Slice 57/155. Brain.
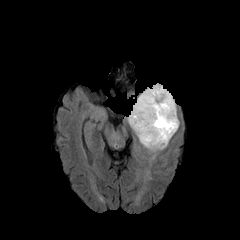
FLAIR MRI.
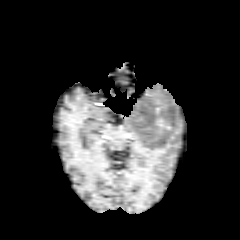
T1-weighted magnetic resonance.
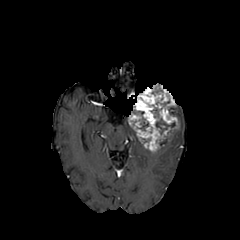
Post-contrast T1-weighted MR image of the same slice.
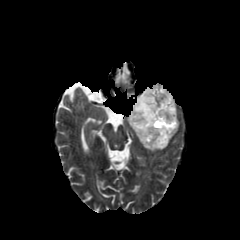
Same slice, T2-weighted MRI.
The enhancing tumor is located at x1=128, y1=84, x2=178, y2=150. The edema appears at x1=145, y1=121, x2=179, y2=154. 2 non-enhancing tumor core regions are located at x1=151, y1=106, x2=175, y2=133; x1=168, y1=106, x2=177, y2=118.